Slice 16 of 88. Image size 512x512. CT. Abdomen. 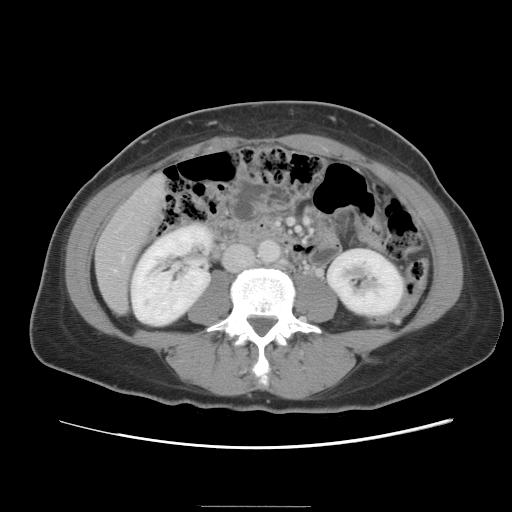

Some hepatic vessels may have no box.
Annotated regions:
* hepatic vessel: {"x1": 113, "y1": 269, "x2": 115, "y2": 271}, {"x1": 121, "y1": 255, "x2": 123, "y2": 259}